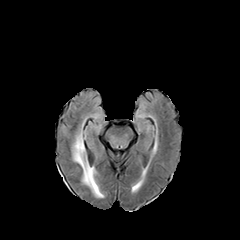
FLAIR magnetic resonance.
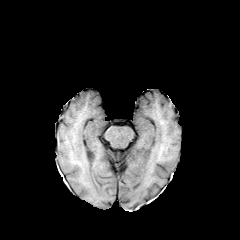
T1-weighted MR image.
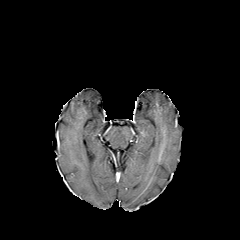
Post-contrast T1-weighted magnetic resonance of the same slice.
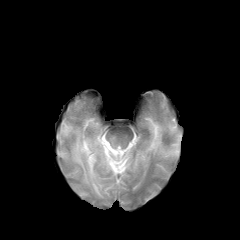
Same slice, T2-weighted MRI.
Brain.
The edema appears at (72,132,103,197).